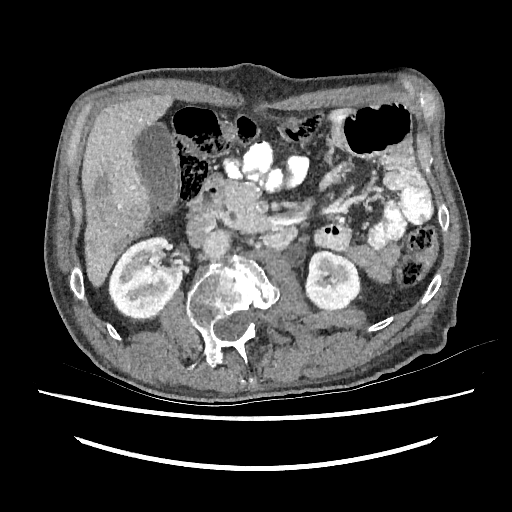

CT.
The liver appears at [82,95,171,287]. 2 kidney regions are located at [109,238,183,317], [306,251,359,309]. The liver lesion is bounded by [92,170,145,253].